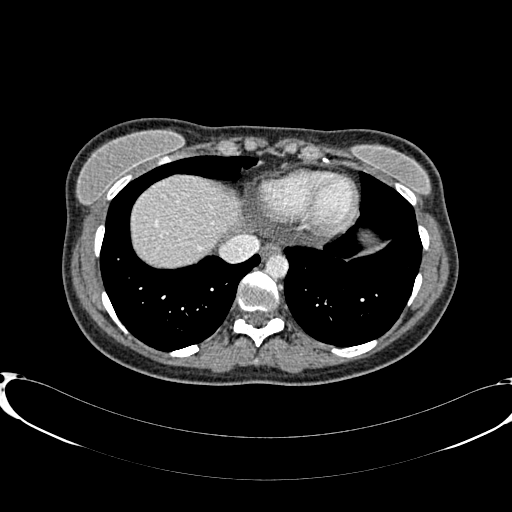 Image size 512x512; Abdomen; Computed tomography
liver:
  - <bbox>132, 176, 239, 266</bbox>